Abdomen, CT image, Slice index 60

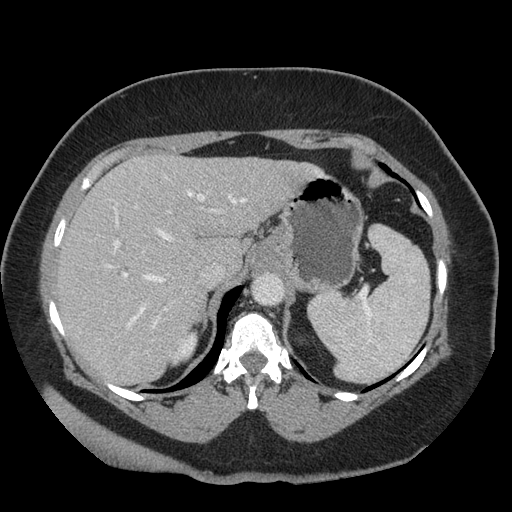

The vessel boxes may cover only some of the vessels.
Findings:
- hepatic vessel: 122,273,127,277; 128,305,144,326; 189,191,192,195; 151,319,157,329; 169,211,170,213; 241,199,245,201; 145,275,163,282; 113,241,119,252; 113,208,118,229; 105,265,111,267; 164,309,167,310; 229,195,238,203; 198,195,204,200; 158,230,170,239; 211,210,219,212